Image size 512x512, Field of view 370x370 mm, Computed tomography, Liver
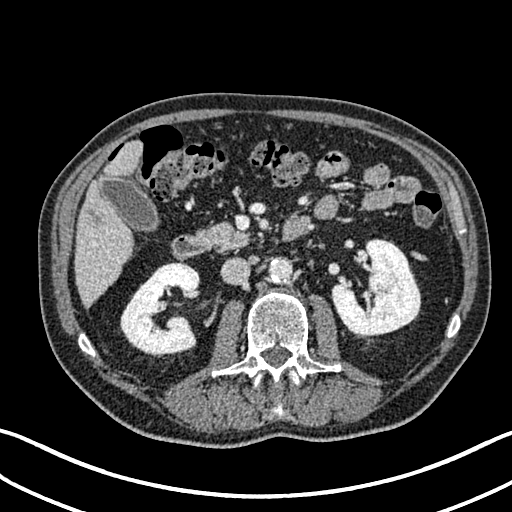
2 kidney regions are located at 121:263:198:353, 332:240:420:334. 2 liver regions are located at 76:181:132:307, 104:141:142:175. The focal liver lesion is at 87:210:102:223.